Liver, CT slice, Slice 84/174

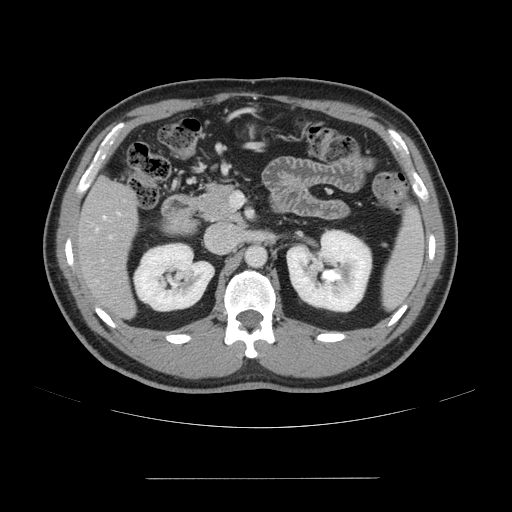 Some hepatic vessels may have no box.
<segmentation>
  <hepatic_vessel>rect(103, 216, 105, 218); rect(117, 212, 120, 214); rect(96, 228, 97, 231); rect(109, 235, 111, 238)</hepatic_vessel>
</segmentation>